CT, Slice 126 of 466 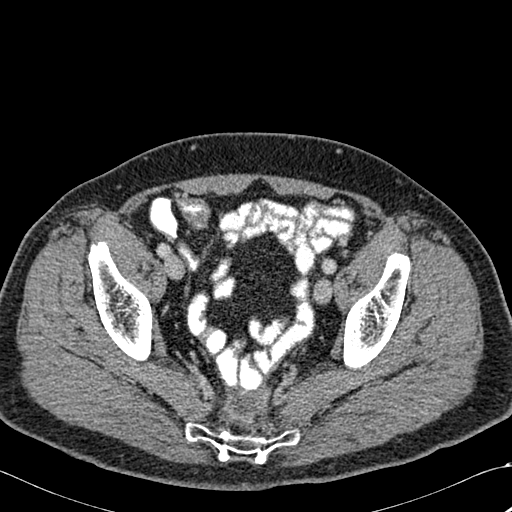

bone: (x1=344, y1=253, x2=410, y2=368), (x1=186, y1=423, x2=298, y2=463), (x1=88, y1=242, x2=151, y2=360)